FLAIR magnetic resonance.
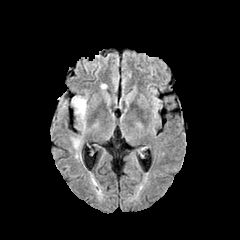
T1-weighted MR image.
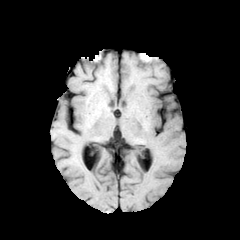
Post-contrast T1-weighted MRI.
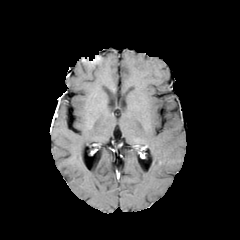
T2-weighted MR.
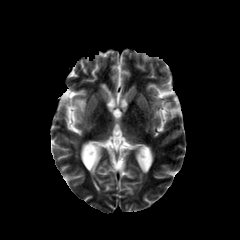
240x240
Edema at box=[70, 94, 88, 147].